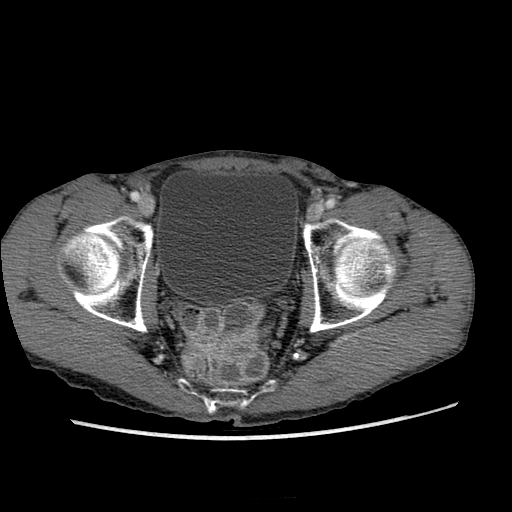

CT.

The urinary bladder appears at (left=160, top=168, right=296, bottom=299).